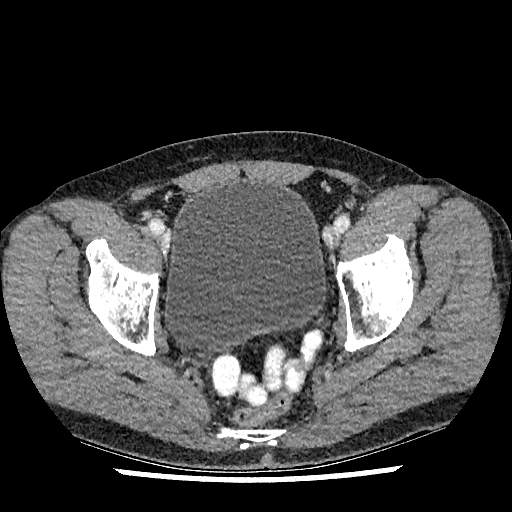 Computed tomography

urinary_bladder:
  - (x1=165, y1=180, x2=326, y2=354)